FLAIR MRI.
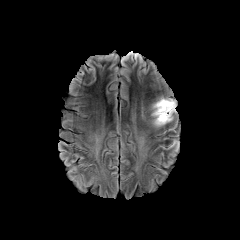
T1-weighted magnetic resonance.
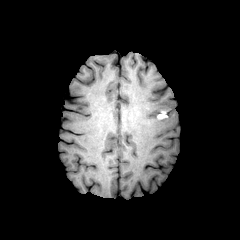
Post-contrast T1-weighted MR.
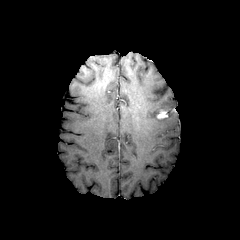
T2-weighted magnetic resonance.
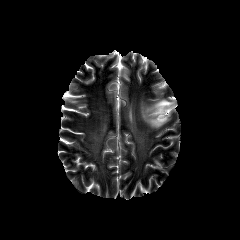
Head | 240x240
{"enhancing_tumor": ["[x1=156, y1=112, x2=167, y2=118]"], "edema": ["[x1=142, y1=97, x2=176, y2=128]"]}